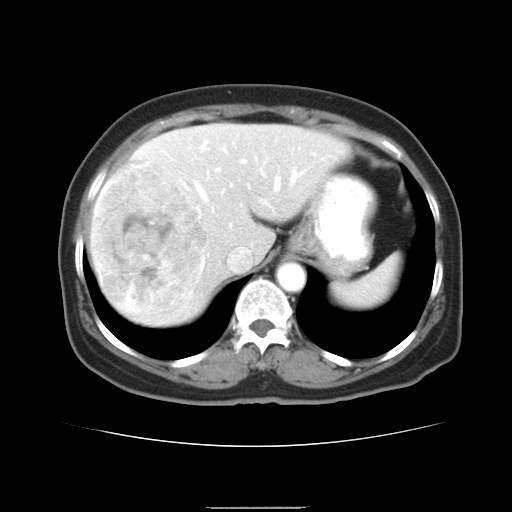 Liver; Computed tomography
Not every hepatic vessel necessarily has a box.
The liver tumor is bounded by left=91, top=160, right=208, bottom=318. 14 hepatic vessel regions are located at left=197, top=208, right=199, bottom=210; left=215, top=168, right=219, bottom=171; left=200, top=141, right=206, bottom=150; left=274, top=177, right=279, bottom=189; left=229, top=224, right=230, bottom=226; left=230, top=184, right=231, bottom=186; left=196, top=185, right=204, bottom=197; left=259, top=169, right=263, bottom=174; left=290, top=170, right=303, bottom=182; left=222, top=148, right=226, bottom=152; left=240, top=159, right=244, bottom=163; left=232, top=143, right=233, bottom=144; left=312, top=153, right=314, bottom=154; left=211, top=208, right=212, bottom=211.